Abdomen. Computed tomography.

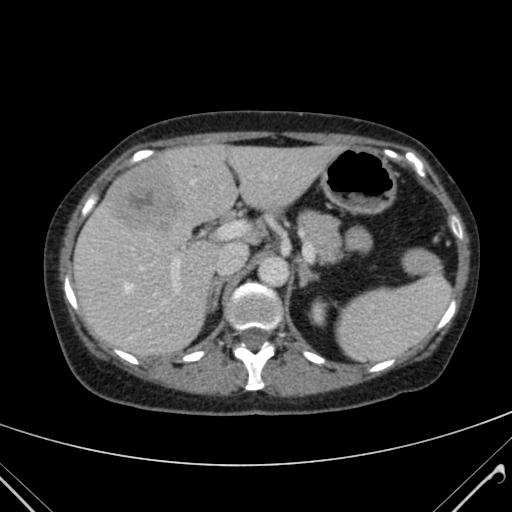 The hepatic lesion is bounded by [105, 162, 187, 236]. The liver is bounded by [75, 143, 331, 356].